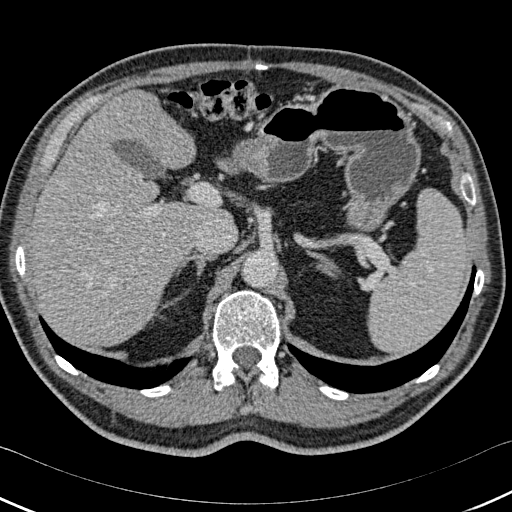 CT

Lung = [x1=287, y1=265, x2=476, y2=393], [x1=39, y1=315, x2=192, y2=389].
Liver = [x1=34, y1=89, x2=225, y2=345].
Bone = [x1=319, y1=386, x2=348, y2=399], [x1=213, y1=291, x2=279, y2=390], [x1=55, y1=355, x2=78, y2=374], [x1=13, y1=246, x2=25, y2=276], [x1=416, y1=365, x2=439, y2=382], [x1=140, y1=385, x2=170, y2=397], [x1=460, y1=173, x2=475, y2=204], [x1=474, y1=269, x2=483, y2=294].